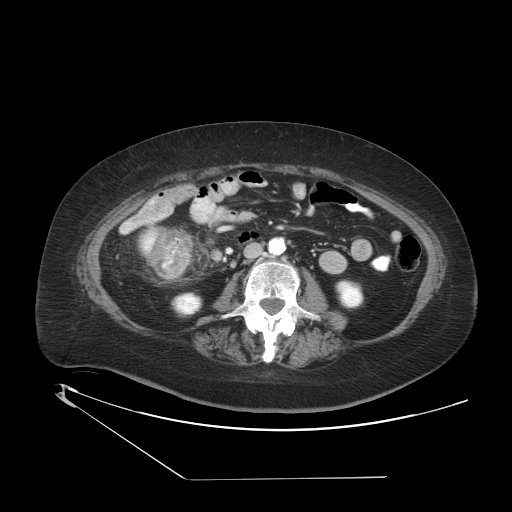
CT slice. {"colon_tumor": ["rect(147, 229, 191, 278)"]}